Image width 381 mm; Computed tomography; Slice 73 of 424

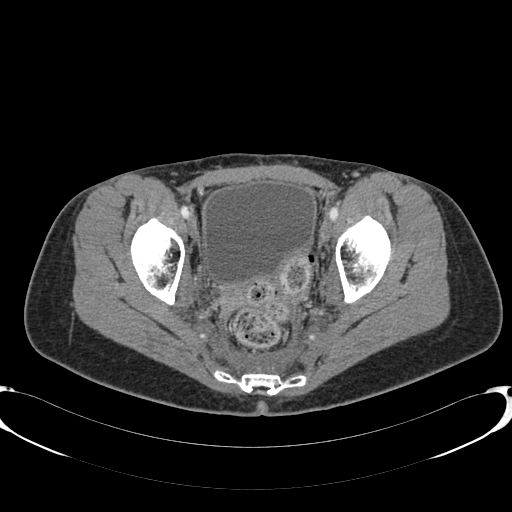

* urinary bladder: [206,183,313,282]